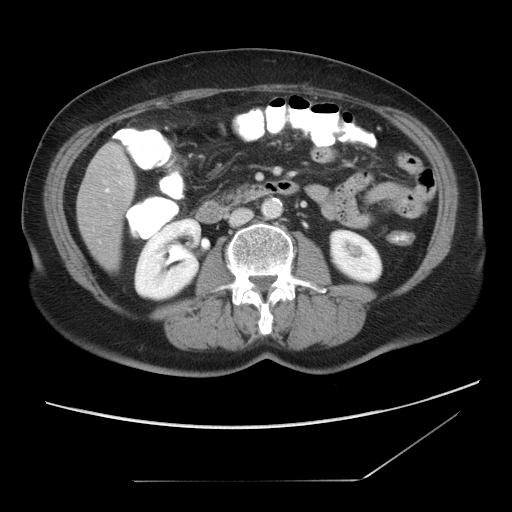 Image size 512x512; CT scan slice

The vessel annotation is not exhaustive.
2 hepatic vessel regions are located at 118 166 119 168, 106 189 109 191.